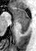

MRI slice
Segmented structures:
• posterior hippocampus: (19,23,29,33)
• anterior hippocampus: (12,8,30,22)